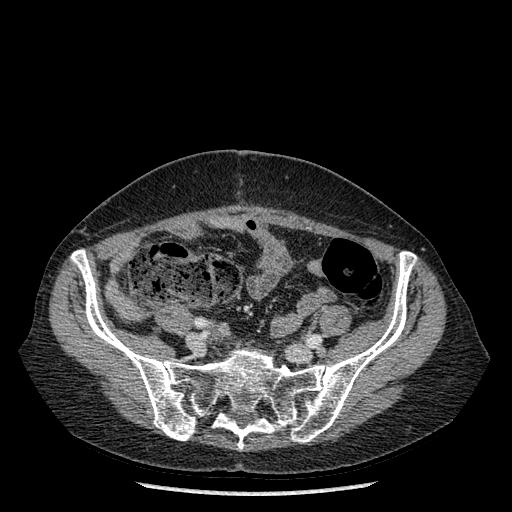 Computed tomography
{
  "bone": [
    "(70,249,417,449)"
  ]
}